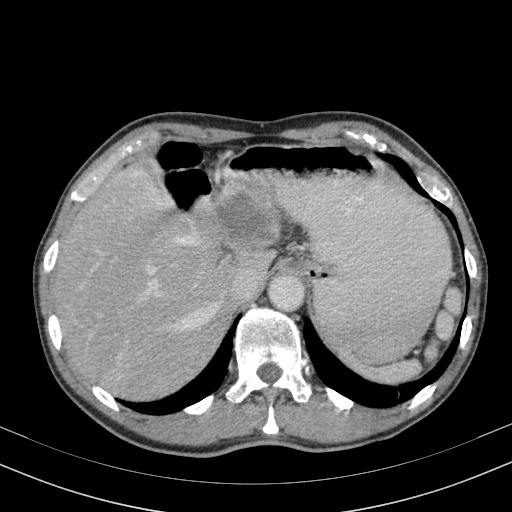
CT slice. Liver.
The liver lesion lies within (216, 193, 269, 243). The liver lies within (55, 160, 279, 402).